CT image, 512x512, Field of view 370 mm wide, 0.70 mm slice spacing, Liver

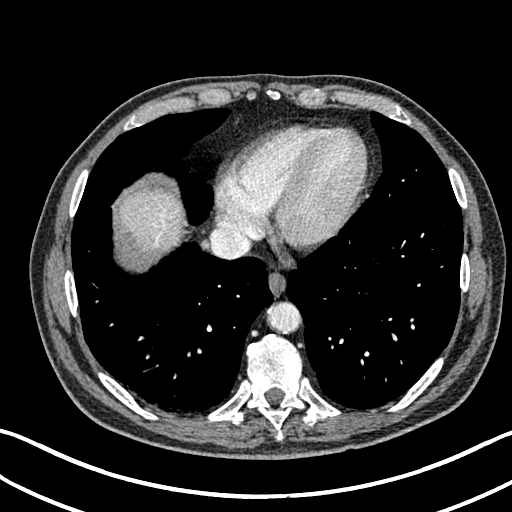
Segmented structures:
* liver: [120, 189, 180, 253]